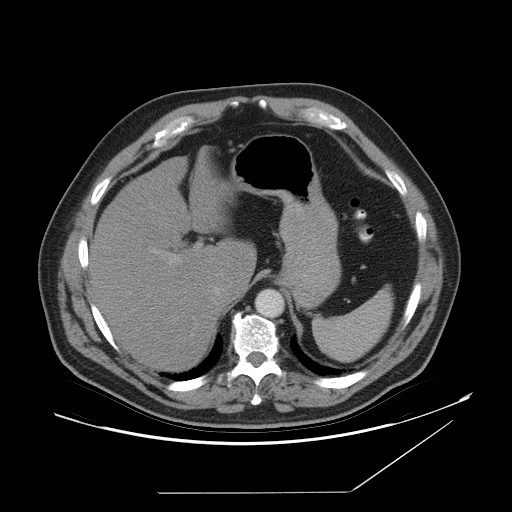

Image size 512x512, CT slice

- spleen: 314:288:391:360